CT scan slice
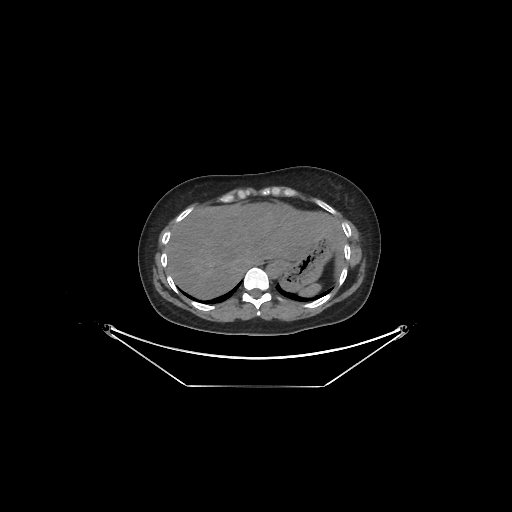

{
  "liver": [
    "(left=165, top=203, right=346, bottom=297)"
  ]
}